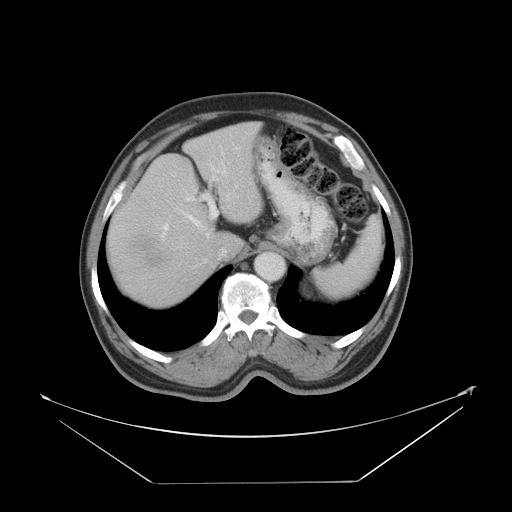 Liver. CT.
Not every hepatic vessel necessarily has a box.
liver tumor: 137 237 163 266 | hepatic vessel: 185 194 193 200, 161 224 168 239, 236 147 237 149, 172 173 175 176, 181 211 211 236, 227 206 229 207, 210 151 229 180, 202 195 216 218, 175 206 177 209, 226 192 229 199